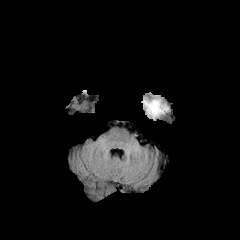
FLAIR MR image.
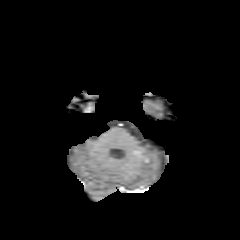
T1-weighted MR.
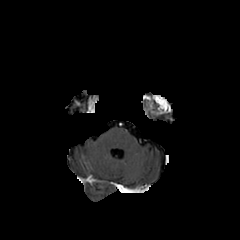
Post-contrast T1-weighted MR image of the same slice.
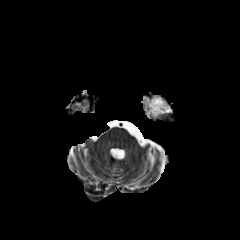
Same slice, T2-weighted magnetic resonance.
edema: (143,104,159,117) | enhancing tumor: (145,97,168,114)